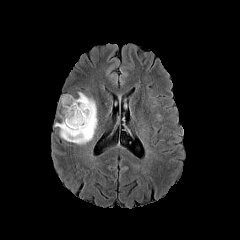
FLAIR magnetic resonance.
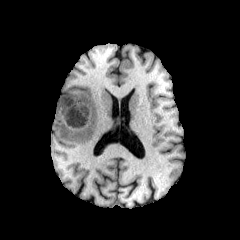
T1-weighted magnetic resonance of the same slice.
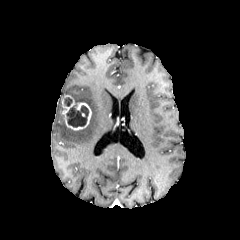
Post-contrast T1-weighted MR.
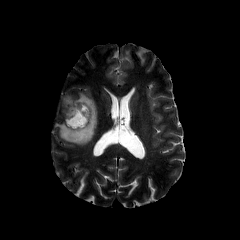
Same slice, T2-weighted magnetic resonance.
Brain
Annotated regions:
• enhancing tumor: [x1=61, y1=94, x2=91, y2=129]
• non-enhancing tumor core: [x1=64, y1=97, x2=72, y2=106], [x1=66, y1=105, x2=89, y2=127]
• edema: [x1=55, y1=92, x2=97, y2=144]